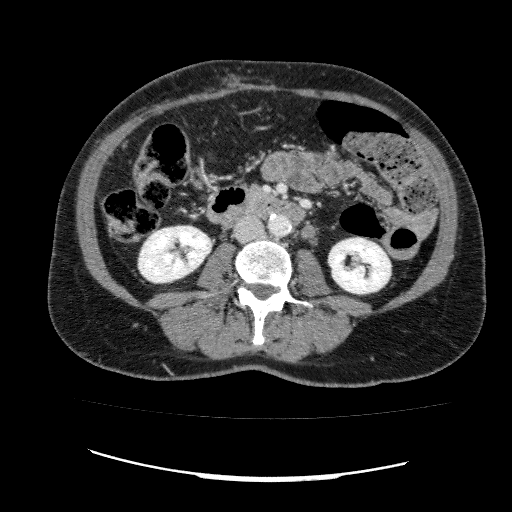 Abdomen | CT image

2 kidney regions are bounded by (329,238,390,293), (139,226,210,282).